Field of view 240x240 mm.
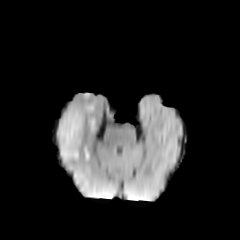
FLAIR MR image.
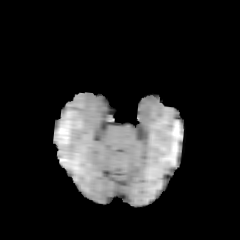
T1-weighted MR image of the same slice.
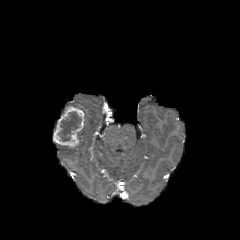
Same slice, post-contrast T1-weighted MRI.
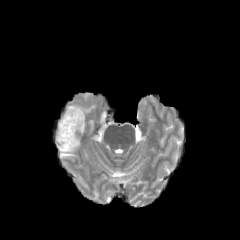
T2-weighted MR image of the same slice.
<segmentation>
  <enhancing_tumor>[52,105,85,147]</enhancing_tumor>
  <edema>[69,104,95,118], [58,144,78,160]</edema>
  <non-enhancing_tumor_core>[58,111,81,141]</non-enhancing_tumor_core>
</segmentation>